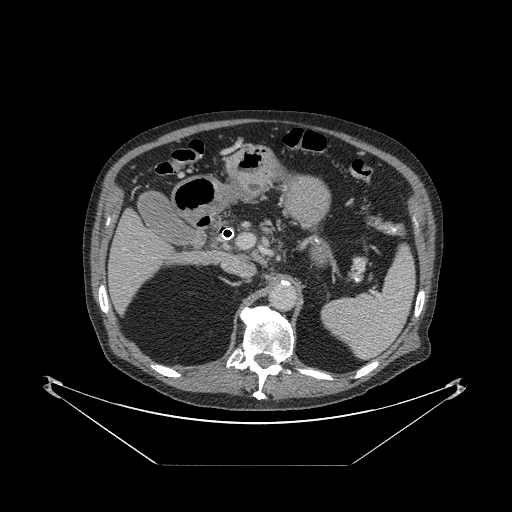
512x512 | Computed tomography

Pancreas = 259 220 283 234.